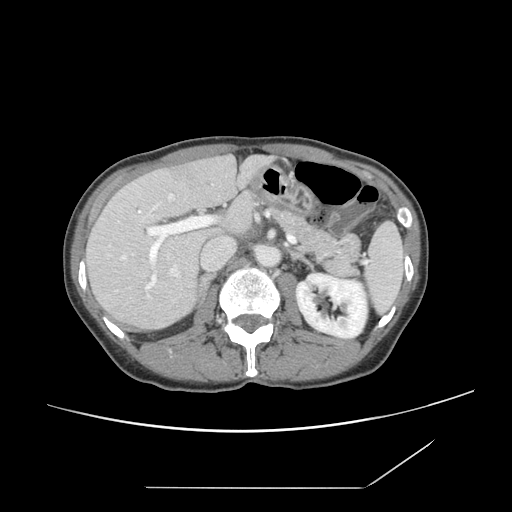

CT slice
The pancreas is at [261, 204, 362, 278].